Liver. CT image. 512x512 px.
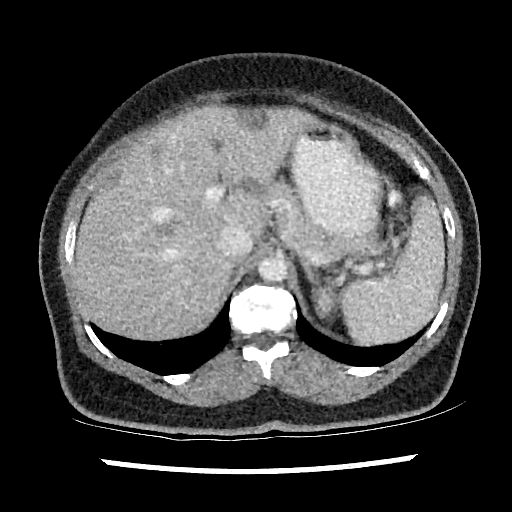
liver_lesion:
  - l=241, t=109, r=268, b=129
  - l=152, t=147, r=159, b=155
  - l=159, t=217, r=177, b=233
  - l=105, t=170, r=119, b=187
  - l=239, t=176, r=265, b=193
liver:
  - l=72, t=107, r=313, b=338